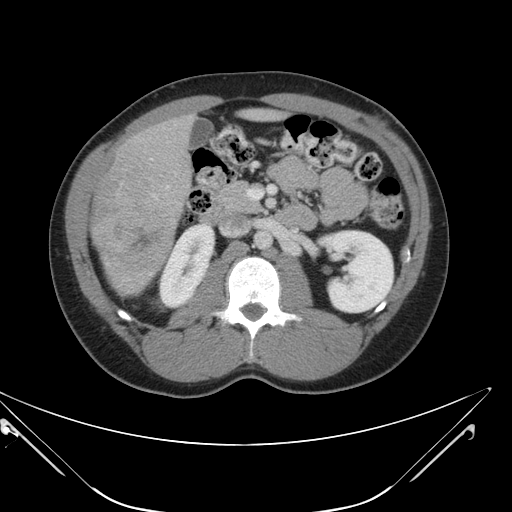
Abdomen | CT scan slice
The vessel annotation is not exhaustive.
liver tumor: [94,208,174,294] | hepatic vessel: [166,185,168,188]